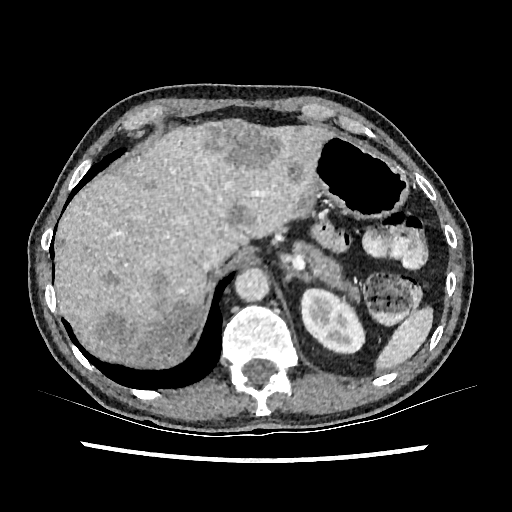

CT slice; 512x512 px
• focal liver lesion: bbox(227, 204, 254, 226); bbox(288, 161, 302, 182); bbox(142, 180, 156, 189); bbox(58, 239, 65, 248); bbox(94, 275, 201, 365); bbox(297, 182, 311, 208); bbox(100, 270, 120, 285); bbox(205, 121, 279, 168)
• liver: bbox(58, 125, 333, 365)
• kidney: bbox(302, 289, 363, 352)